CT | Lower abdomen | Field of view 700x700 mm | Slice index 286 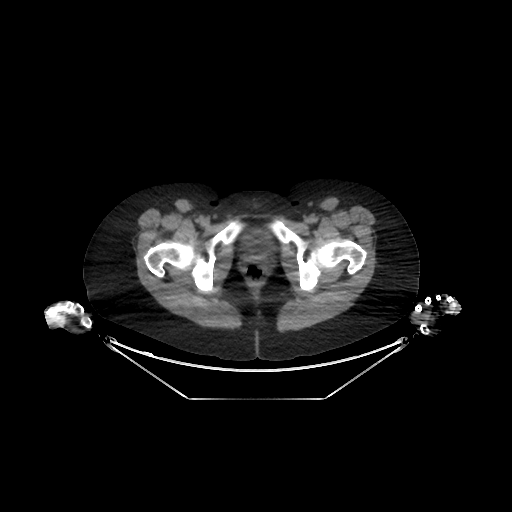
urinary bladder: region(238, 228, 277, 268)